Medial temporal lobe. MR. 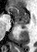

The posterior hippocampus is bounded by x1=15, y1=22, x2=28, y2=28. The anterior hippocampus is bounded by x1=6, y1=6, x2=28, y2=21.